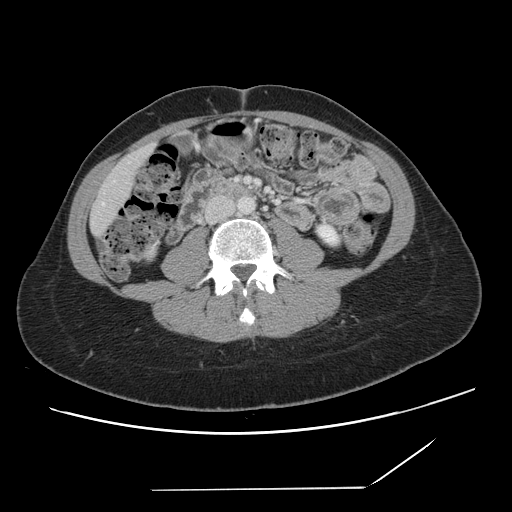 CT scan slice. 512x512.

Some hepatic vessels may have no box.
<segmentation>
  <hepatic_vessel>l=102, t=203, r=103, b=205</hepatic_vessel>
</segmentation>